Chest, CT scan slice, 512x512 px, Slice 437/588

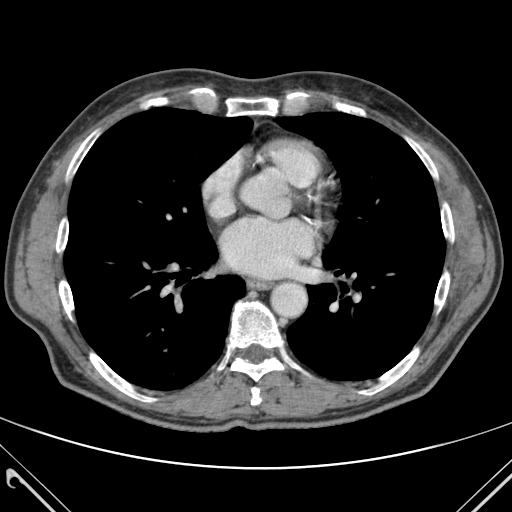 lung: bbox(64, 107, 252, 390); bbox(277, 112, 445, 380) | [15/16] bone: bbox(441, 203, 453, 241); bbox(190, 88, 219, 100); bbox(90, 354, 154, 401); bbox(67, 132, 97, 175); bbox(59, 279, 73, 318); bbox(225, 93, 308, 116); bbox(133, 98, 169, 109); bbox(227, 302, 282, 357); bbox(407, 139, 437, 177); bbox(282, 351, 300, 369); bbox(435, 272, 449, 310); bbox(56, 219, 68, 260); bbox(359, 348, 418, 394); bbox(231, 358, 283, 380); bbox(332, 103, 366, 115)